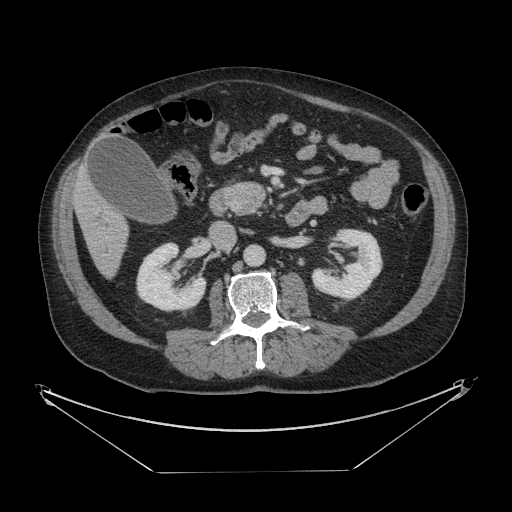
512x512 px, Computed tomography

The pancreas is at (236, 183, 263, 212).